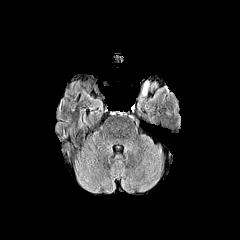
FLAIR magnetic resonance.
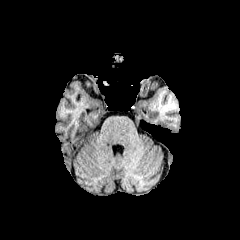
Same slice, T1-weighted magnetic resonance.
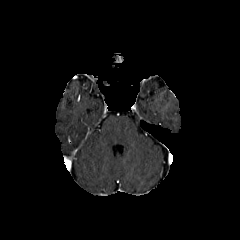
Post-contrast T1-weighted MR image.
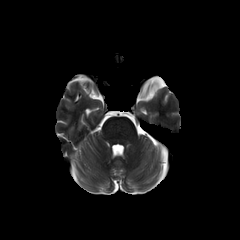
T2-weighted MRI of the same slice.
edema: 141, 82, 149, 97